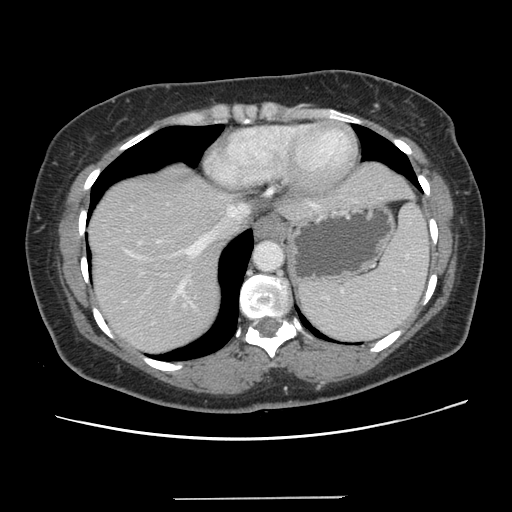 Liver. CT scan slice.

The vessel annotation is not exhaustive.
8 hepatic vessel regions are located at (137, 257, 141, 258), (175, 282, 185, 294), (227, 205, 245, 217), (139, 242, 140, 243), (157, 240, 160, 241), (188, 301, 192, 305), (125, 250, 136, 256), (185, 236, 213, 254).